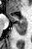 Hippocampus, Magnetic resonance
Posterior hippocampus at (14,22,26,35).
Anterior hippocampus at (6,13,26,21).